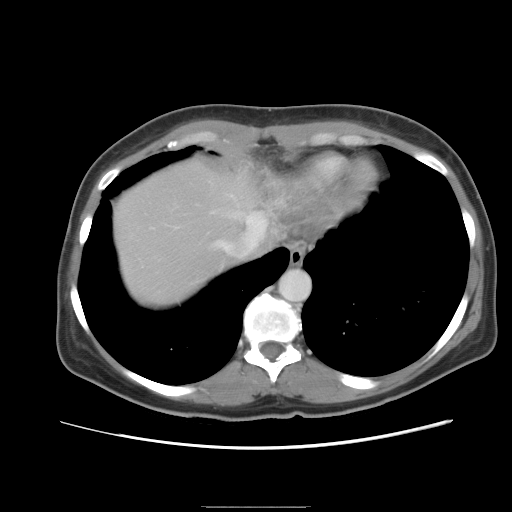 CT. Image size 512x512. Liver.

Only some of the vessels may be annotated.
hepatic vessel: [x1=211, y1=210, x2=265, y2=258], [x1=210, y1=209, x2=214, y2=212] | liver tumor: [x1=248, y1=172, x2=323, y2=240]